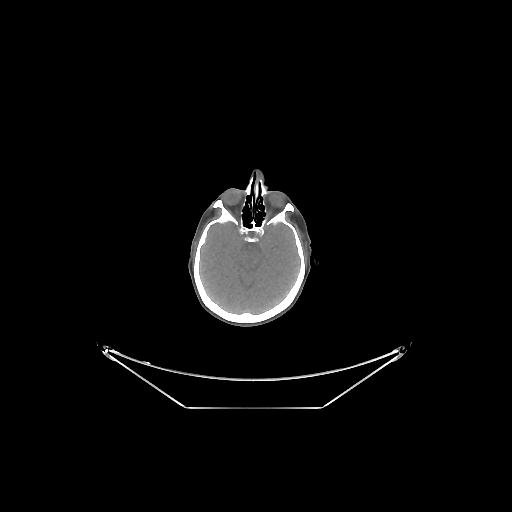

Head | CT slice

<segmentation>
  <bone>194,200,304,322</bone>
  <brain>199,221,300,314</brain>
</segmentation>